FLAIR magnetic resonance.
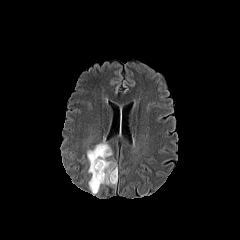
T1-weighted MRI.
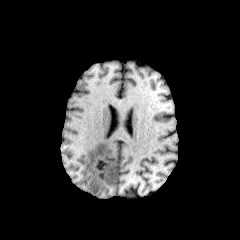
Post-contrast T1-weighted magnetic resonance.
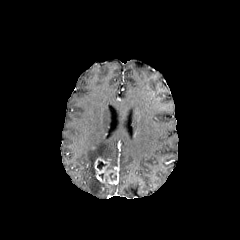
T2-weighted MR image.
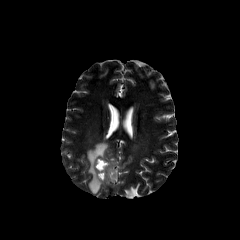
Head
Enhancing tumor = rect(95, 158, 117, 185).
Non-enhancing tumor core = rect(103, 157, 115, 170); rect(97, 161, 107, 169).
Edema = rect(86, 138, 112, 193).